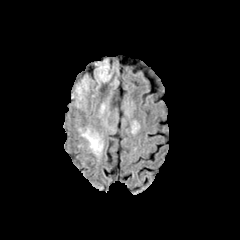
FLAIR MRI.
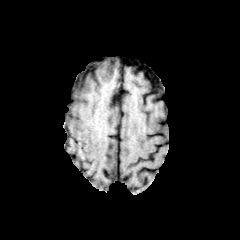
T1-weighted MRI.
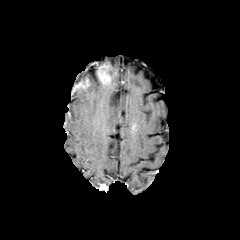
Post-contrast T1-weighted magnetic resonance.
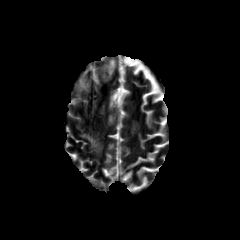
Same slice, T2-weighted magnetic resonance.
Brain
The edema is bounded by 79 129 102 155. The enhancing tumor is bounded by 76 78 89 88.